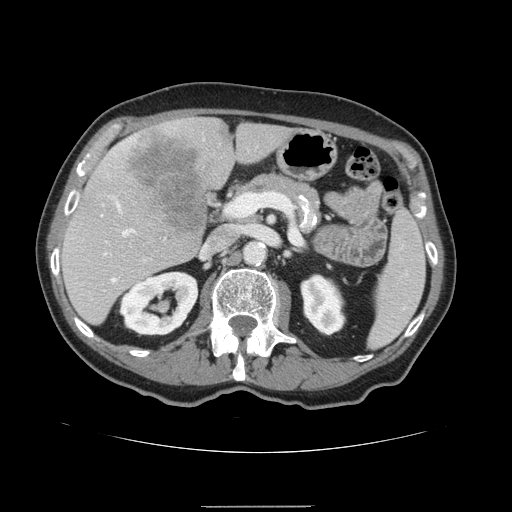

512x512, CT slice
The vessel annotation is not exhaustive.
The liver tumor appears at l=125, t=131, r=211, b=236. 7 hepatic vessel regions are bounded by l=112, t=279, r=115, b=281; l=202, t=243, r=211, b=256; l=227, t=225, r=245, b=232; l=117, t=202, r=120, b=208; l=123, t=228, r=133, b=235; l=226, t=193, r=255, b=216; l=215, t=240, r=225, b=248.